CT; Field of view 400x400 mm; Abdomen; Slice 351 of 751

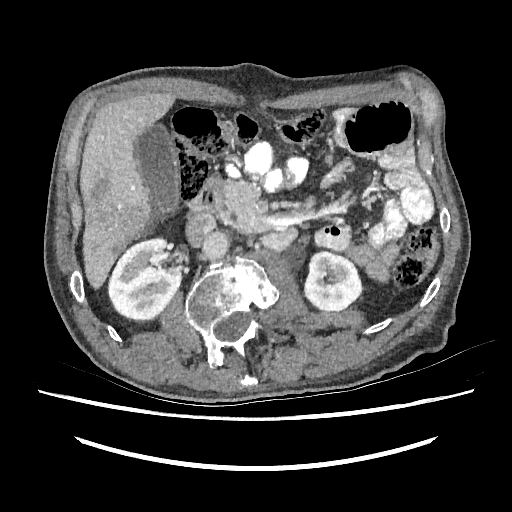 The liver is at l=80, t=92, r=174, b=288. 2 kidney regions are located at l=305, t=252, r=361, b=310; l=109, t=239, r=180, b=319. 2 liver lesion regions are bounded by l=88, t=174, r=145, b=253; l=91, t=241, r=98, b=250.